512x512 px. Abdomen. Slice 424 of 466. CT scan slice. 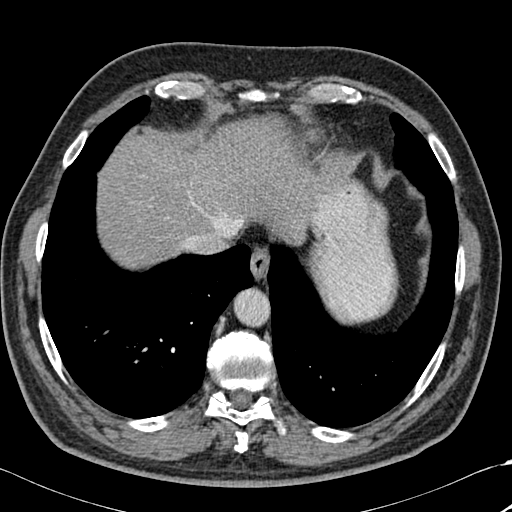 <segmentation>
  <liver>x1=98, y1=120, x2=306, y2=266</liver>
  <bone>x1=129, y1=416, x2=166, y2=431; x1=343, y1=87, x2=361, y2=101; x1=250, y1=90, x2=263, y2=100; x1=429, y1=135, x2=454, y2=178; x1=36, y1=223, x2=47, y2=259; x1=235, y1=432, x2=247, y2=452; x1=63, y1=132, x2=86, y2=166; x1=155, y1=81, x2=182, y2=96; x1=410, y1=345, x2=444, y2=402; x1=205, y1=332, x2=273, y2=424; x1=455, y1=248, x2=464, y2=290; x1=39, y1=319, x2=62, y2=377; x1=312, y1=427, x2=351, y2=442</bone>
  <lung>x1=41, y1=95, x2=253, y2=418; x1=267, y1=112, x2=458, y2=427</lung>
</segmentation>